Slice 82 of 155 | 240x240 | Head
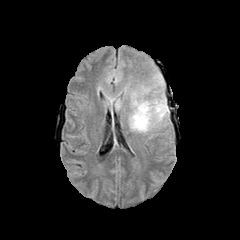
FLAIR MR.
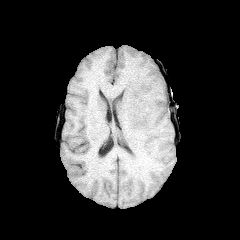
Same slice, T1-weighted MR image.
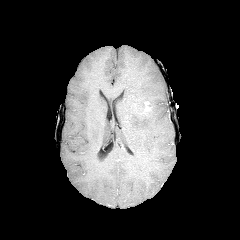
Post-contrast T1-weighted magnetic resonance.
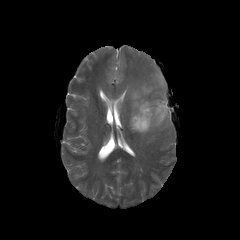
T2-weighted MRI.
2 edema regions appear at {"x1": 129, "y1": 88, "x2": 169, "y2": 133}, {"x1": 108, "y1": 99, "x2": 120, "y2": 107}. 2 non-enhancing tumor core regions are bounded by {"x1": 134, "y1": 99, "x2": 145, "y2": 112}, {"x1": 137, "y1": 112, "x2": 152, "y2": 118}. The enhancing tumor appears at {"x1": 143, "y1": 101, "x2": 152, "y2": 113}.